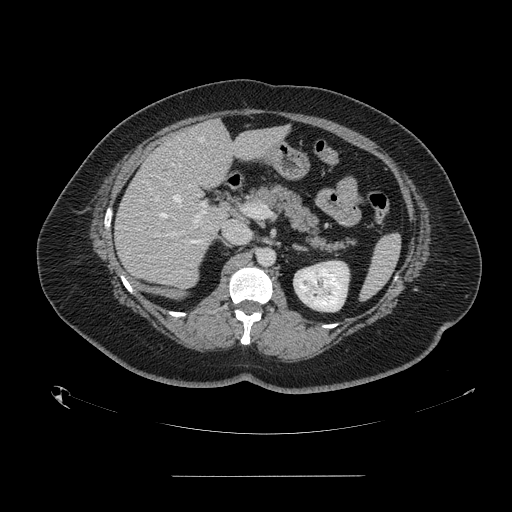

CT slice.
The spleen lies within bbox=[361, 235, 400, 298].